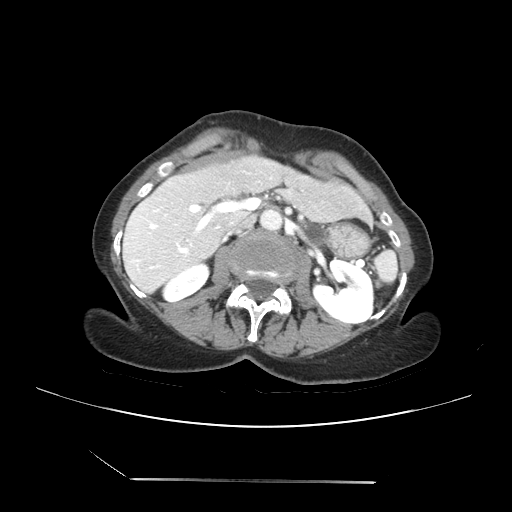

CT image

* pancreatic tumor: bbox=[304, 224, 326, 245]
* pancreas: bbox=[302, 221, 329, 249]